CT. Abdomen. Slice index 89. Image size 512x512. 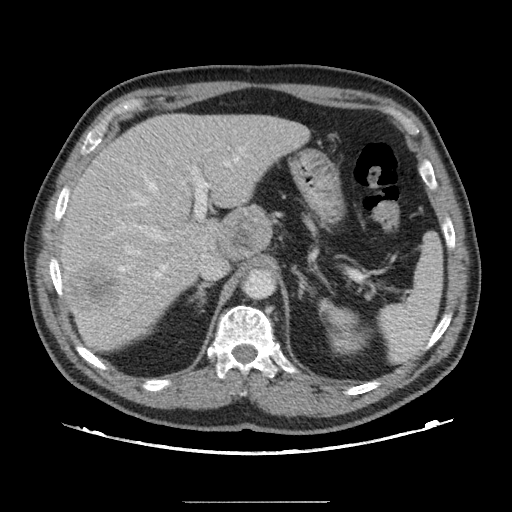 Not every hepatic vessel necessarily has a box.
{"liver_tumor": ["[65,262,120,311]"], "hepatic_vessel": ["[110,217,169,240]", "[225,163,229,165]", "[139,284,147,289]", "[145,264,168,288]", "[164,156,173,166]", "[166,279,169,280]", "[186,166,188,169]", "[124,246,140,254]", "[145,296,147,297]", "[144,175,156,195]", "[234,156,238,161]", "[113,212,115,214]", "[238,148,243,152]"]}